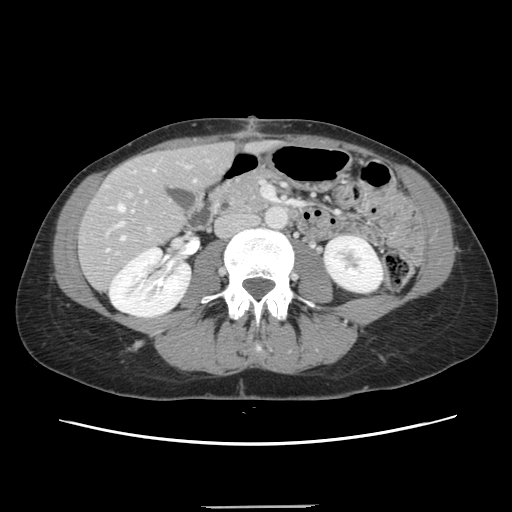 Liver, Computed tomography
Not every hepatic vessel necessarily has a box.
11 hepatic vessel regions are located at (116,222,123,226), (121,236,124,239), (153,169,154,170), (131,210,133,211), (186,165,190,167), (110,207,113,207), (117,203,124,211), (127,193,130,195), (147,228,149,229), (106,231,108,234), (106,249,108,250).